FLAIR magnetic resonance.
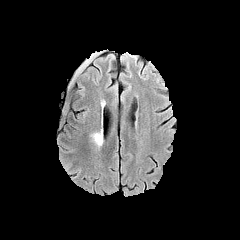
T1-weighted MR image.
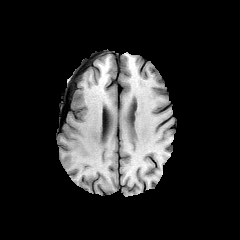
Post-contrast T1-weighted magnetic resonance.
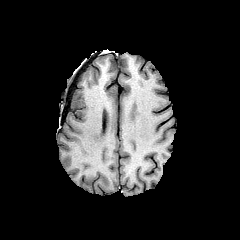
T2-weighted magnetic resonance.
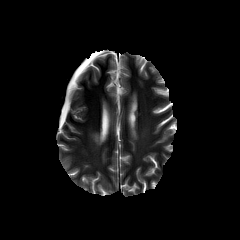
Head | 240x240
edema: <bbox>90, 130, 103, 147</bbox>